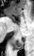 Medial temporal lobe | MR image
The anterior hippocampus is located at [12,17,14,20]. The posterior hippocampus lies within [13,39,23,49].